FLAIR MR.
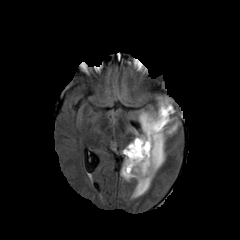
T1-weighted magnetic resonance.
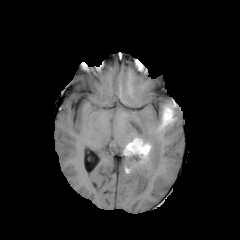
Post-contrast T1-weighted MR image.
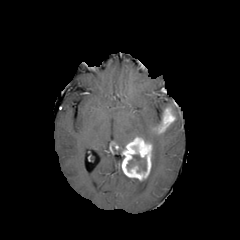
T2-weighted magnetic resonance.
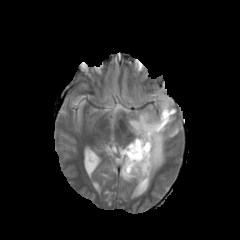
Enhancing tumor = x1=122, y1=138, x2=151, y2=179; x1=159, y1=106, x2=174, y2=131.
Non-enhancing tumor core = x1=142, y1=134, x2=157, y2=158; x1=154, y1=108, x2=175, y2=137; x1=127, y1=154, x2=146, y2=171.
Edema = x1=132, y1=96, x2=179, y2=197.